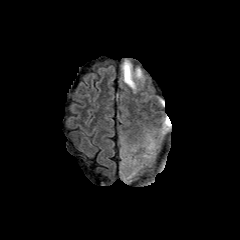
FLAIR MR image.
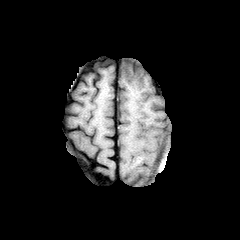
T1-weighted MR.
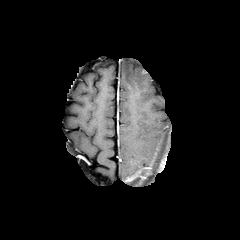
Same slice, post-contrast T1-weighted MR image.
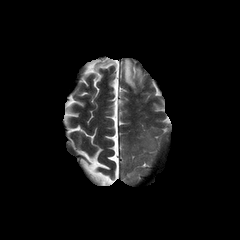
T2-weighted MR.
Brain. Image size 240x240.
The edema is located at left=121, top=59, right=143, bottom=88.